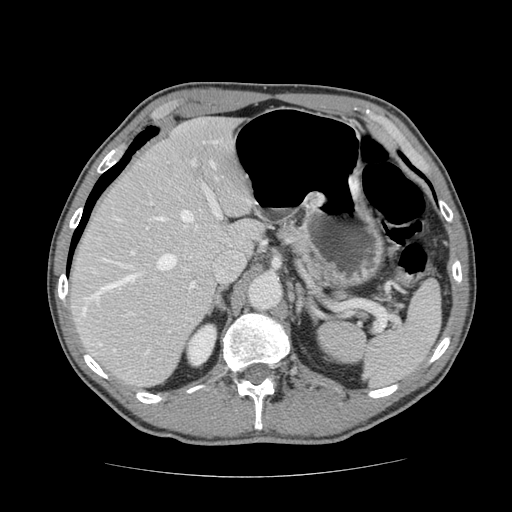
CT scan slice | Abdomen
Pancreas: (x1=274, y1=224, x2=351, y2=296).